CT image | Slice 39/134 | Abdomen

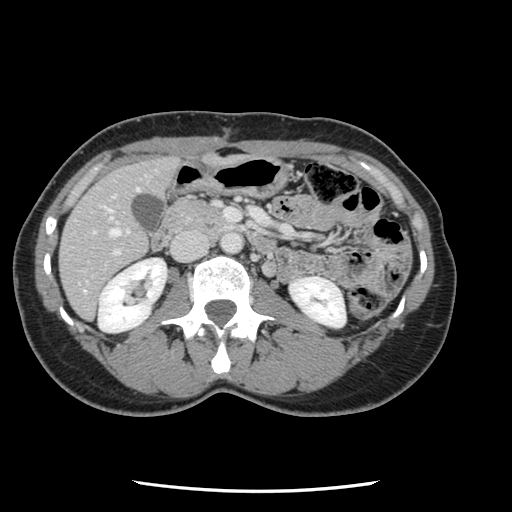

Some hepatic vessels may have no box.
<segmentation>
  <hepatic_vessel>(x1=114, y1=249, x2=118, y2=253), (x1=110, y1=228, x2=119, y2=235), (x1=106, y1=207, x2=112, y2=218), (x1=126, y1=230, x2=127, y2=231)</hepatic_vessel>
</segmentation>